Computed tomography. Liver.

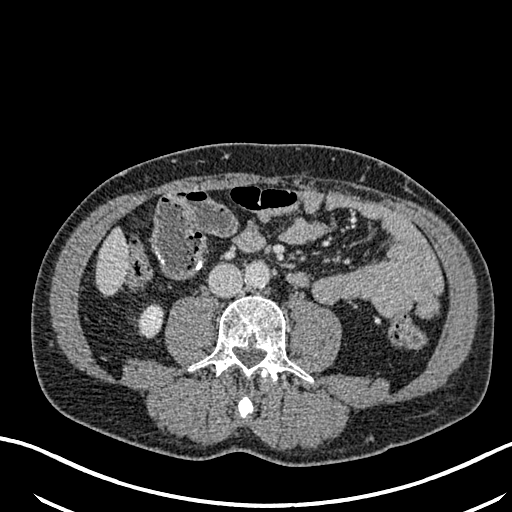 {
  "liver": [
    "<bbox>97, 229, 126, 293</bbox>"
  ],
  "kidney": [
    "<bbox>140, 306, 161, 335</bbox>"
  ]
}